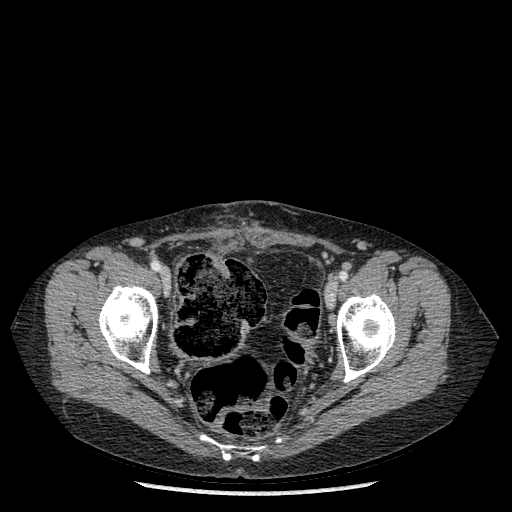 512x512 | CT slice
3 bone regions are located at [x1=336, y1=292, x2=395, y2=382], [x1=98, y1=285, x2=157, y2=373], [x1=200, y1=435, x2=264, y2=460].